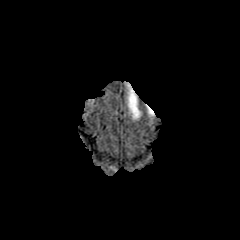
FLAIR MR.
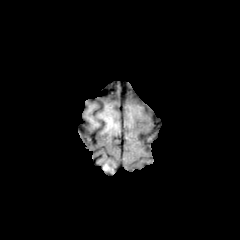
T1-weighted MRI of the same slice.
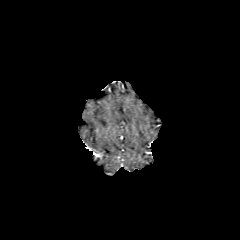
Post-contrast T1-weighted MR image.
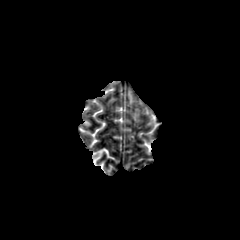
T2-weighted MRI.
Brain
• edema: region(129, 90, 139, 117)